FLAIR MRI.
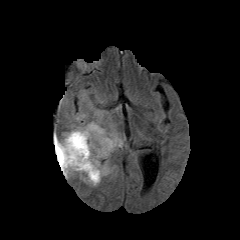
T1-weighted MR.
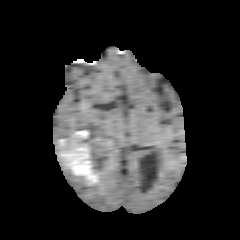
Post-contrast T1-weighted MR image.
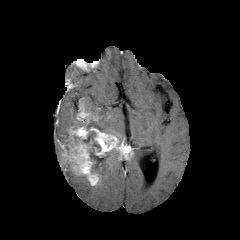
T2-weighted MRI.
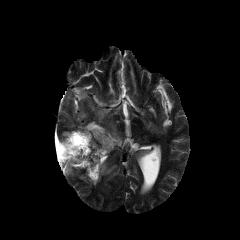
Brain
{"enhancing_tumor": ["57 125 124 184"], "non-enhancing_tumor_core": ["82 131 95 143", "62 136 71 150", "91 156 104 171", "61 161 70 172", "55 138 63 164"], "edema": ["89 150 95 165", "75 174 89 183", "63 166 74 178", "98 148 120 177", "85 110 106 131", "60 130 69 141"]}